FLAIR MR.
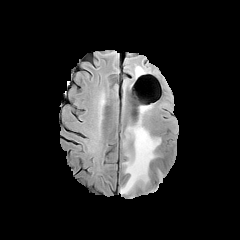
T1-weighted MRI.
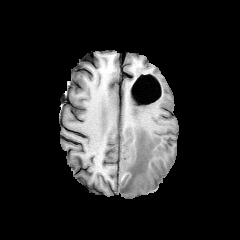
Post-contrast T1-weighted MRI.
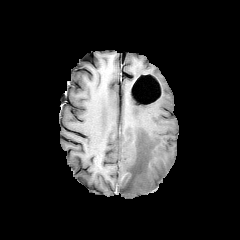
T2-weighted MR image.
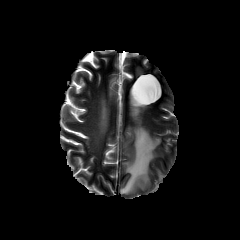
edema:
  - l=120, t=118, r=160, b=194
non-enhancing_tumor_core:
  - l=133, t=160, r=141, b=175